Abdomen | CT slice
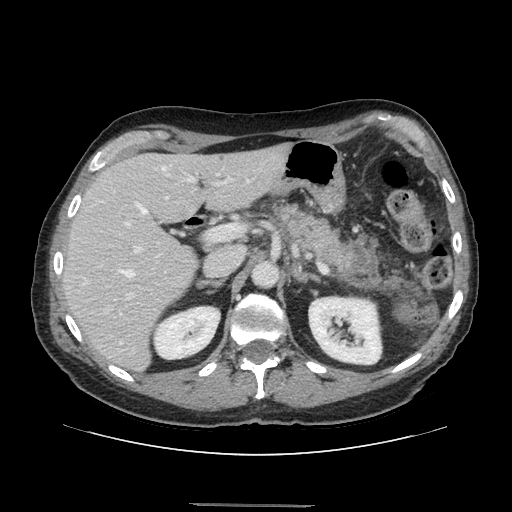

{
  "pancreas": [
    "x1=277, y1=206, x2=352, y2=269"
  ]
}